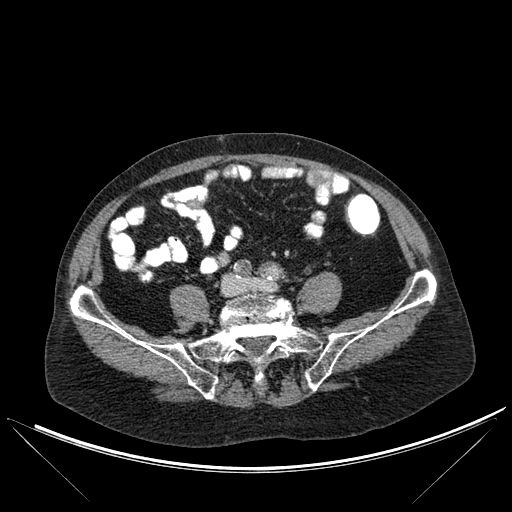

CT slice | 512x512
The bone is located at l=70, t=269, r=436, b=398.